Image size 36x49, Image width 36 mm, MR image

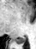 Posterior hippocampus: x1=15, y1=37, x2=25, y2=43.